Image size 240x240; Slice 107/155
FLAIR MRI.
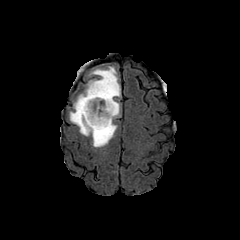
T1-weighted MR.
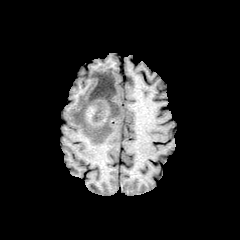
Post-contrast T1-weighted MR.
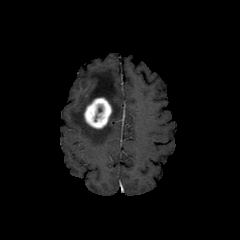
T2-weighted MRI.
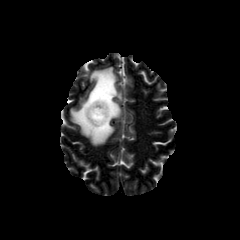
The enhancing tumor is bounded by <box>83,97,112,129</box>. The edema is located at <box>69,66,121,147</box>.